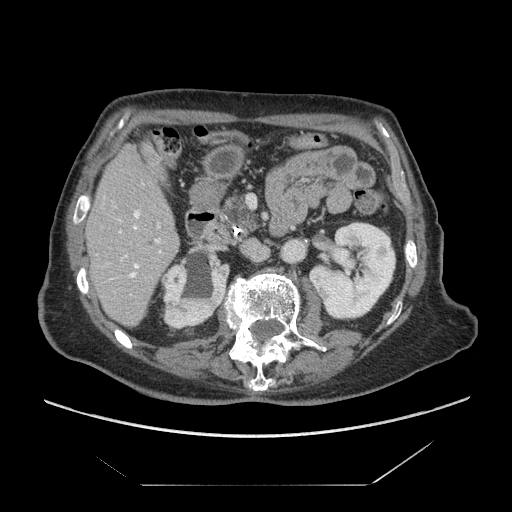

Image size 512x512; CT slice

<segmentation>
  <pancreas>box(331, 216, 351, 226); box(218, 190, 264, 242)</pancreas>
</segmentation>